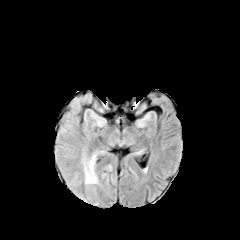
FLAIR MR.
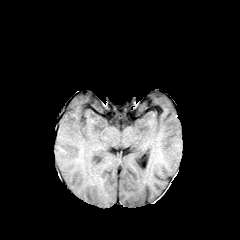
T1-weighted MRI of the same slice.
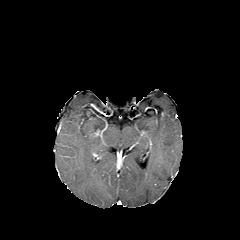
Post-contrast T1-weighted MR image of the same slice.
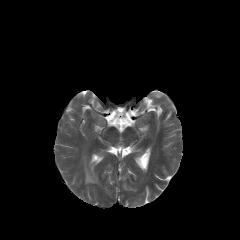
T2-weighted MRI.
Brain; Image size 240x240
edema: box(84, 154, 96, 183)